CT scan slice, 512x512, Field of view 475 mm wide, 5.00 mm slice spacing 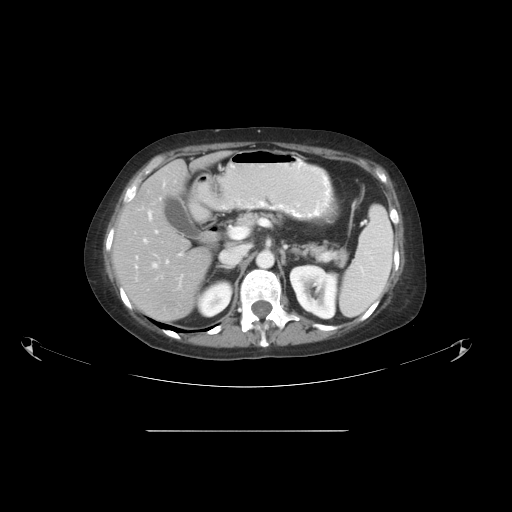 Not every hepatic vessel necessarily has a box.
hepatic vessel: 177, 274, 182, 288; 136, 256, 137, 258; 159, 198, 161, 199; 178, 252, 182, 255; 153, 263, 157, 267; 163, 180, 165, 186; 135, 265, 137, 267; 154, 254, 157, 256; 148, 210, 152, 219; 166, 260, 168, 263; 155, 230, 157, 232; 144, 239, 146, 242